Slice 27/71; Image size 512x512; CT scan slice 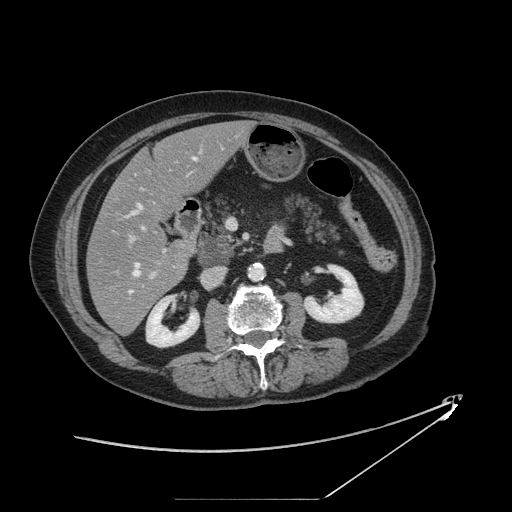

<segmentation>
  <pancreas>(x1=196, y1=230, x2=239, y2=268), (x1=280, y1=191, x2=342, y2=247)</pancreas>
  <pancreatic_tumor>(x1=199, y1=239, x2=229, y2=266)</pancreatic_tumor>
</segmentation>